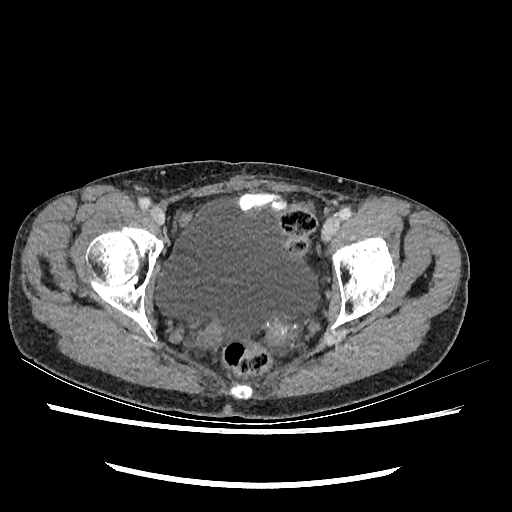 Computed tomography

urinary_bladder:
  - (left=156, top=197, right=317, bottom=342)